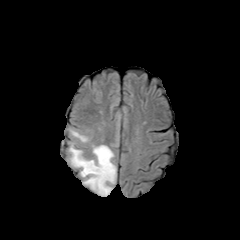
FLAIR magnetic resonance.
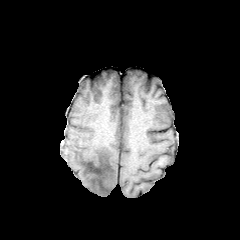
T1-weighted MRI.
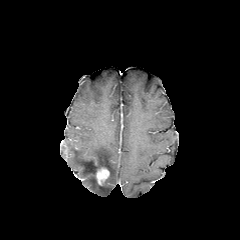
Post-contrast T1-weighted MRI of the same slice.
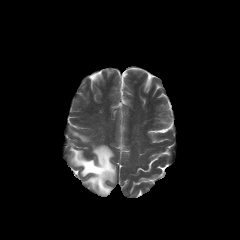
Same slice, T2-weighted MR.
Brain
{
  "non-enhancing_tumor_core": [
    "(84, 159, 112, 192)"
  ],
  "enhancing_tumor": [
    "(95, 167, 109, 185)"
  ],
  "edema": [
    "(67, 128, 116, 196)"
  ]
}